FLAIR magnetic resonance.
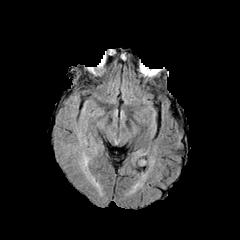
T1-weighted MR image.
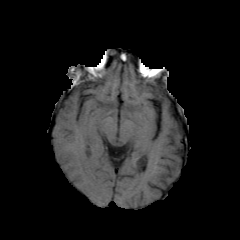
Post-contrast T1-weighted MR.
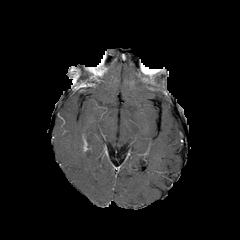
T2-weighted magnetic resonance.
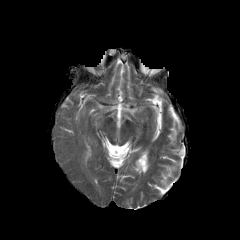
Image size 240x240
{"edema": ["(80,151,92,168)", "(87,172,98,184)"]}